FLAIR magnetic resonance.
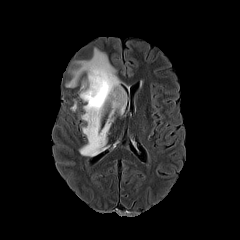
T1-weighted MR image.
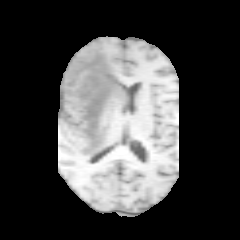
Post-contrast T1-weighted MRI.
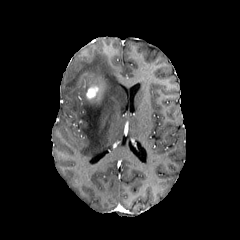
T2-weighted MRI.
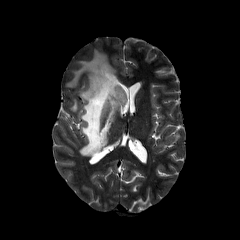
Image size 240x240 | Brain
The edema lies within [x1=65, y1=48, x2=126, y2=156]. The non-enhancing tumor core appears at [x1=86, y1=79, x2=101, y2=101]. The enhancing tumor is bounded by [x1=77, y1=73, x2=97, y2=98].